CT slice.
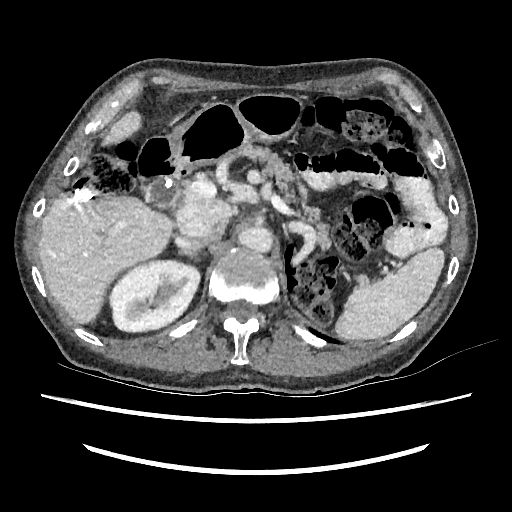
Liver: <box>103,112,139,143</box>, <box>40,195,173,322</box>.
Kidney: <box>110,261,199,331</box>.